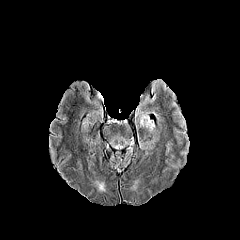
FLAIR MR.
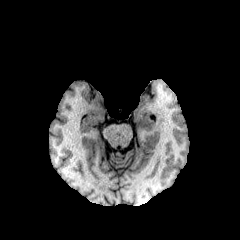
T1-weighted MR of the same slice.
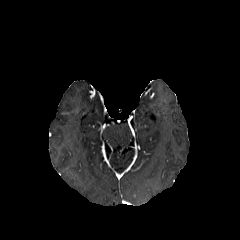
Post-contrast T1-weighted MR image.
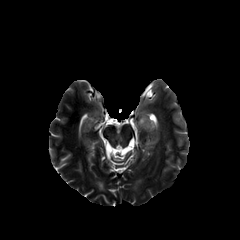
T2-weighted magnetic resonance of the same slice.
<segmentation>
  <edema>x1=140, y1=115, x2=154, y2=131</edema>
</segmentation>